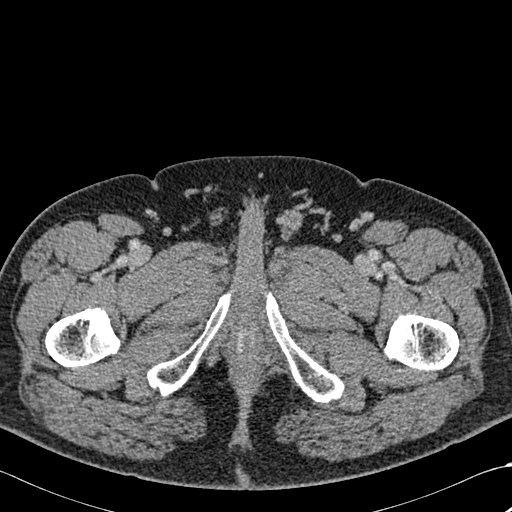
CT image. Image size 512x512.
Bone at [x1=147, y1=294, x2=230, y2=395], [x1=45, y1=308, x2=119, y2=367], [x1=266, y1=293, x2=343, y2=402], [x1=385, y1=314, x2=458, y2=370].